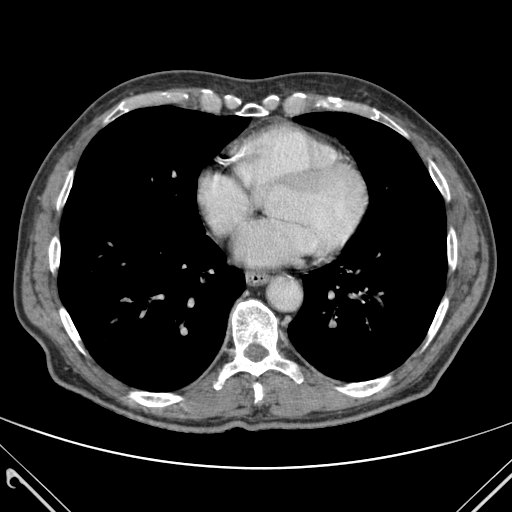
Thorax. 512x512. CT slice.
<segmentation>
  <lung>{"x1": 288, "y1": 112, "x2": 446, "y2": 380}, {"x1": 58, "y1": 105, "x2": 249, "y2": 391}</lung>
  <bone>{"x1": 337, "y1": 377, "x2": 389, "y2": 396}, {"x1": 49, "y1": 231, "x2": 59, "y2": 275}, {"x1": 254, "y1": 383, "x2": 262, "y2": 401}, {"x1": 130, "y1": 392, "x2": 181, "y2": 406}, {"x1": 447, "y1": 230, "x2": 456, "y2": 268}, {"x1": 106, "y1": 102, "x2": 128, "y2": 120}, {"x1": 323, "y1": 97, "x2": 349, "y2": 107}, {"x1": 430, "y1": 162, "x2": 449, "y2": 198}, {"x1": 357, "y1": 108, "x2": 401, "y2": 129}, {"x1": 214, "y1": 300, "x2": 302, "y2": 389}, {"x1": 57, "y1": 171, "x2": 72, "y2": 213}, {"x1": 428, "y1": 299, "x2": 447, "y2": 341}, {"x1": 236, "y1": 104, "x2": 269, "y2": 115}, {"x1": 60, "y1": 306, "x2": 82, "y2": 351}</bone>
</segmentation>